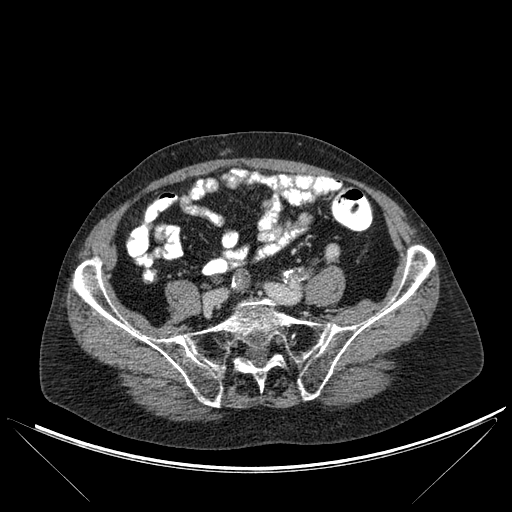
512x512. CT image.

Bone at l=234, t=355, r=283, b=390; l=73, t=245, r=434, b=406.